Slice 37/244 | 512x512 px | CT image
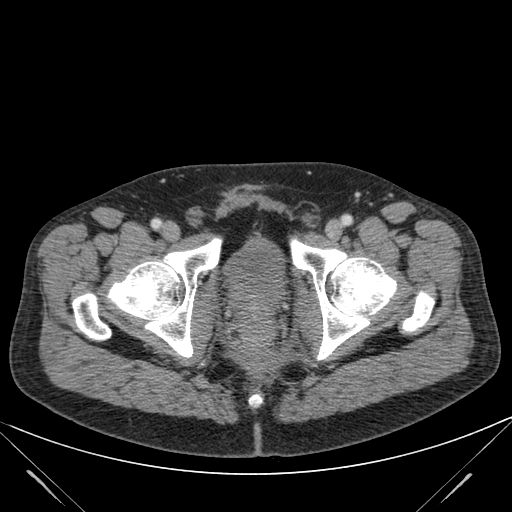

Segmented structures:
• urinary bladder: <bbox>222, 239, 287, 316</bbox>